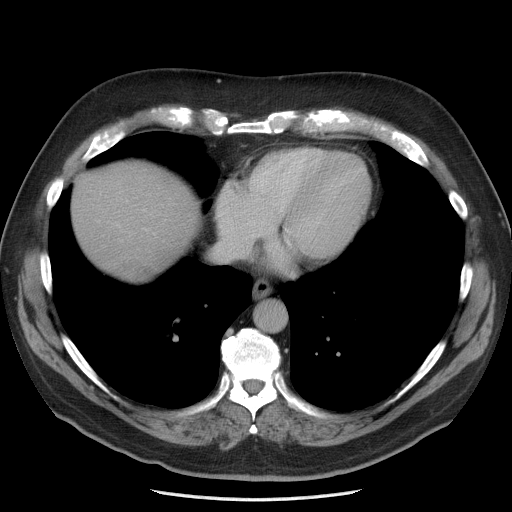

Liver | CT image

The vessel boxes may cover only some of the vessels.
Findings:
* hepatic vessel: (142, 209, 145, 211), (143, 228, 145, 229)
* liver tumor: (118, 260, 154, 283)